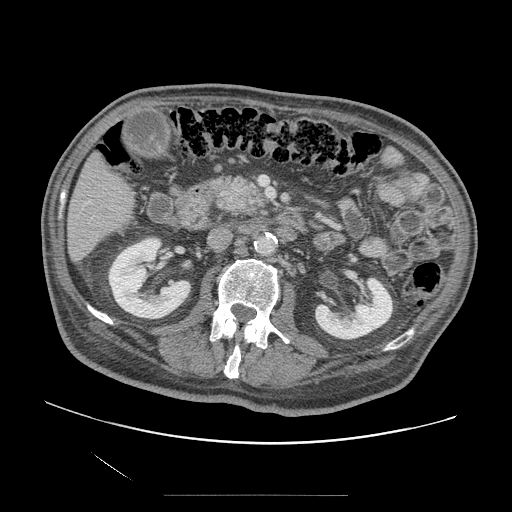 CT
The pancreas is bounded by bbox=[215, 175, 267, 216].